Computed tomography; Slice index 67 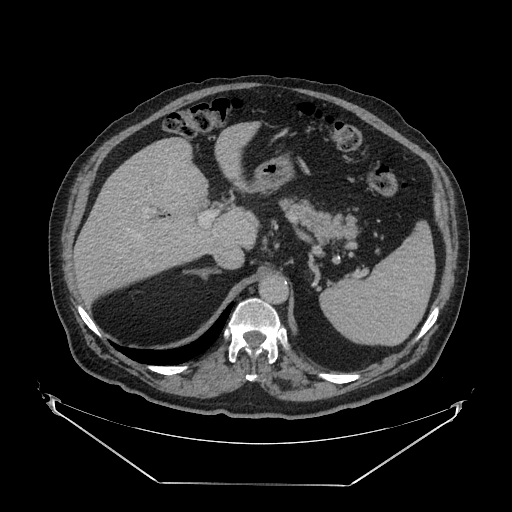

pancreas: box(281, 200, 357, 238)